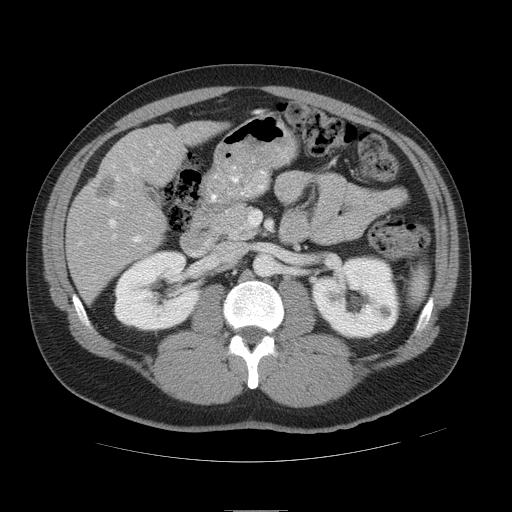 CT image
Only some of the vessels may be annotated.
{
  "liver_tumor": [
    "[95, 175, 117, 199]"
  ],
  "hepatic_vessel": [
    "[110, 220, 115, 226]",
    "[110, 201, 116, 205]",
    "[148, 213, 150, 215]",
    "[149, 144, 151, 145]",
    "[133, 236, 140, 241]",
    "[132, 166, 137, 171]",
    "[112, 234, 115, 238]"
  ]
}